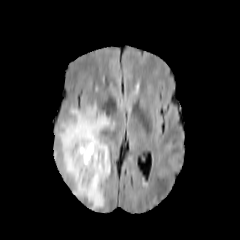
FLAIR MRI.
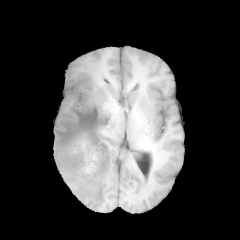
T1-weighted MRI.
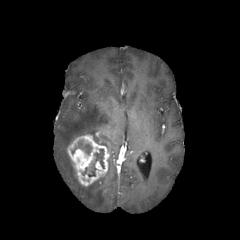
Post-contrast T1-weighted magnetic resonance of the same slice.
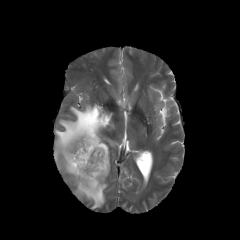
T2-weighted MR image of the same slice.
Head
Enhancing tumor = 67 134 109 186.
Edema = 54 103 114 209.
Non-enhancing tumor core = 78 140 92 156, 85 148 104 181.